CT scan slice; Slice index 227

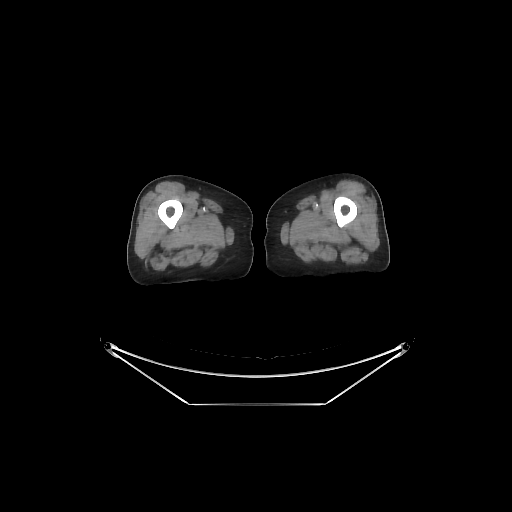 bone: 334 196 356 227, 158 198 182 228